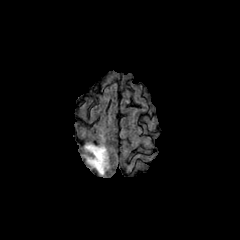
FLAIR magnetic resonance.
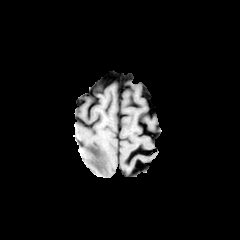
T1-weighted MRI of the same slice.
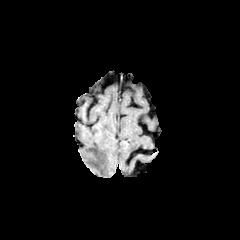
Same slice, post-contrast T1-weighted MR image.
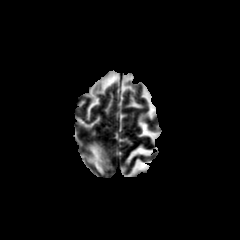
T2-weighted MRI.
Image size 240x240
Segmented structures:
• edema: (85, 143, 110, 174)